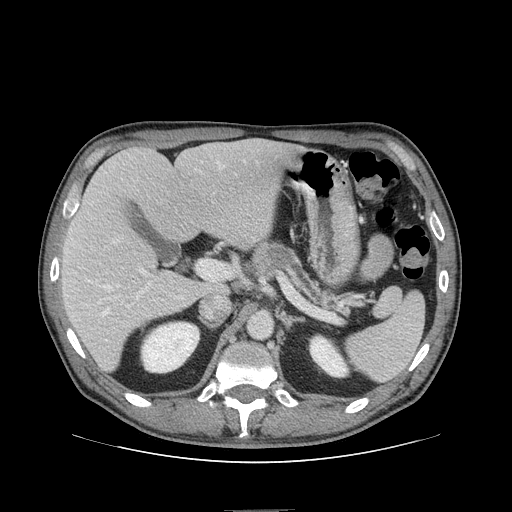

Computed tomography
pancreas:
  - [x1=253, y1=242, x2=350, y2=312]
pancreatic_tumor:
  - [x1=268, y1=246, x2=291, y2=270]